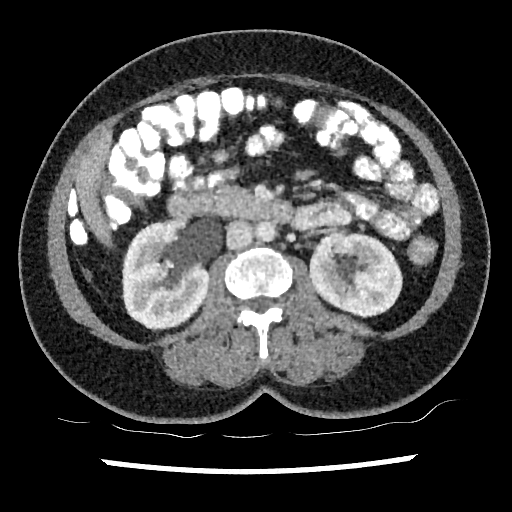 CT
Segmented structures:
* liver: <box>77,133,111,246</box>
* kidney: <box>123,220,208,328</box>, <box>310,234,401,316</box>